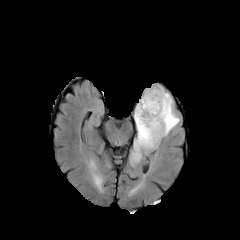
FLAIR MR image.
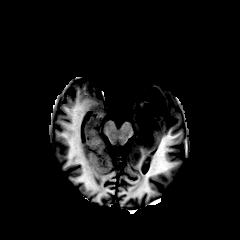
T1-weighted MR of the same slice.
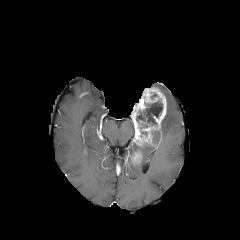
Post-contrast T1-weighted MR image.
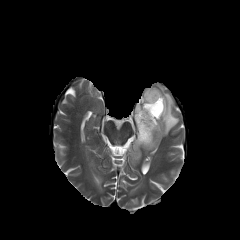
T2-weighted magnetic resonance of the same slice.
enhancing_tumor:
  - rect(134, 87, 166, 146)
edema:
  - rect(133, 85, 179, 150)
non-enhancing_tumor_core:
  - rect(136, 99, 162, 125)